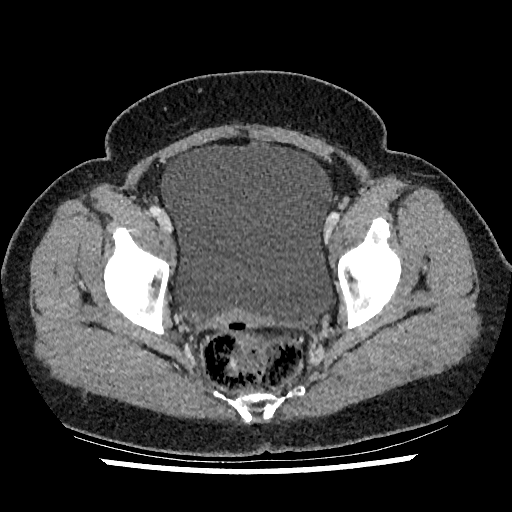

Computed tomography. Lower abdomen.
urinary_bladder:
  - (161,142,332,329)